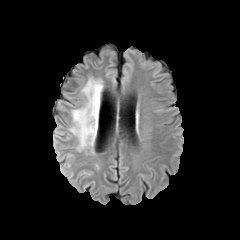
FLAIR MR image.
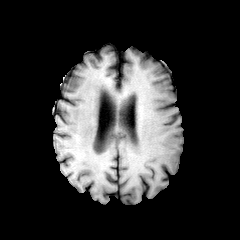
T1-weighted magnetic resonance.
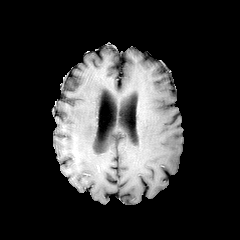
Post-contrast T1-weighted MR image of the same slice.
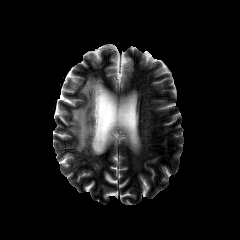
Same slice, T2-weighted MR.
Edema: 69 78 103 151.